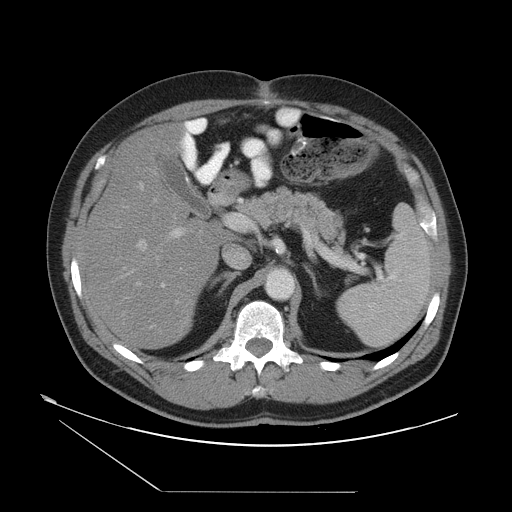
Liver | Computed tomography | 512x512 px

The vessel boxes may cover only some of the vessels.
Findings:
* hepatic vessel: bbox(150, 325, 154, 328); bbox(137, 283, 139, 285); bbox(160, 284, 164, 287); bbox(156, 257, 157, 258); bbox(137, 240, 145, 250); bbox(175, 301, 177, 303); bbox(121, 269, 133, 277); bbox(170, 227, 183, 237)